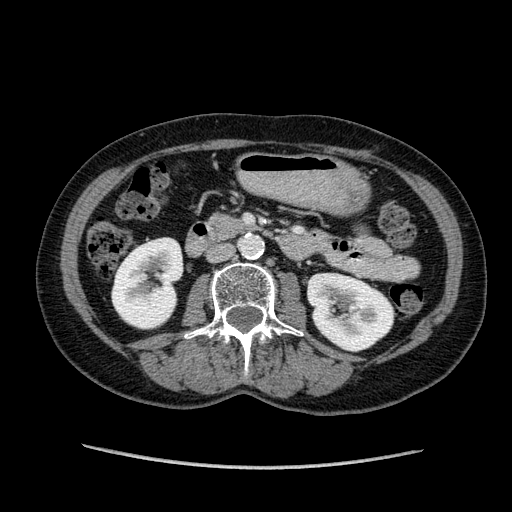
Image size 512x512; CT slice
• kidney: 112:238:182:327, 308:273:392:350